FLAIR MRI.
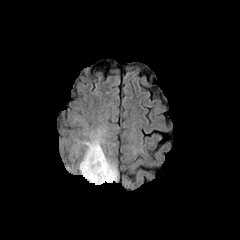
T1-weighted MR.
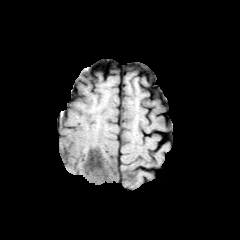
Post-contrast T1-weighted MRI.
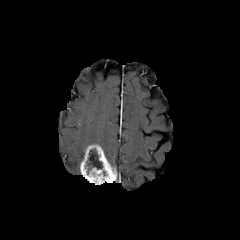
T2-weighted MR.
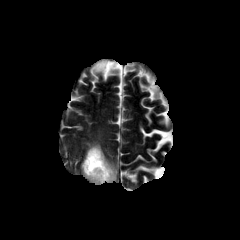
Head
enhancing tumor: <bbox>80, 144, 117, 184</bbox> | edema: <bbox>72, 123, 119, 180</bbox>, <bbox>66, 164, 76, 173</bbox> | non-enhancing tumor core: <bbox>86, 150, 103, 169</bbox>